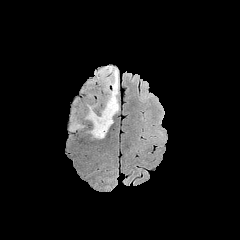
FLAIR MR image.
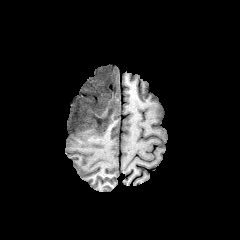
T1-weighted MR image of the same slice.
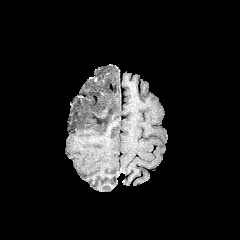
Post-contrast T1-weighted MR.
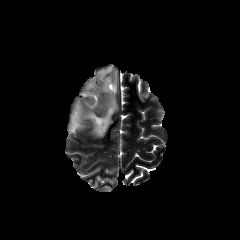
Same slice, T2-weighted MR image.
Head
{"non-enhancing_tumor_core": ["(x1=98, y1=70, x2=111, y2=82)"], "edema": ["(x1=70, y1=116, x2=82, y2=130)", "(x1=86, y1=66, x2=119, y2=138)"]}